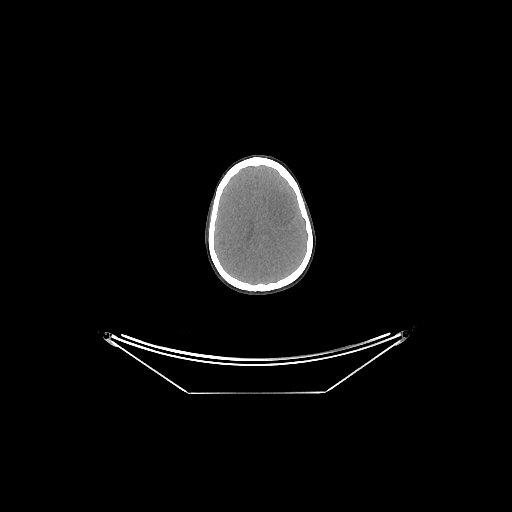
CT scan slice

The brain lies within [214,165,308,285].